CT; Abdomen
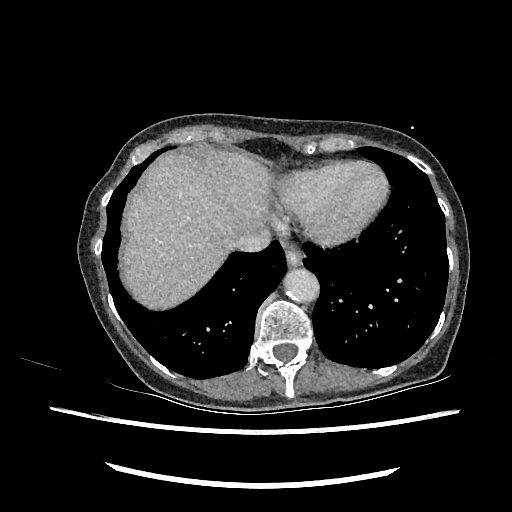

<segmentation>
  <liver>left=125, top=153, right=271, bottom=306</liver>
</segmentation>